240x240 px, Brain
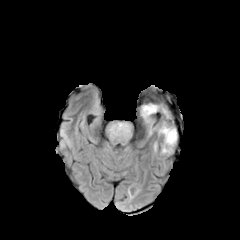
FLAIR MRI.
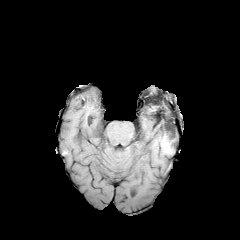
T1-weighted MR.
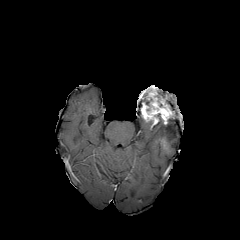
Same slice, post-contrast T1-weighted MRI.
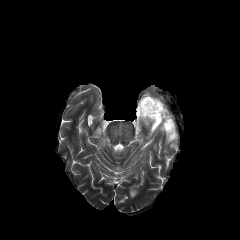
T2-weighted magnetic resonance.
Non-enhancing tumor core — l=153, t=113, r=171, b=128.
Edema — l=146, t=121, r=177, b=146.
Enhancing tumor — l=141, t=100, r=171, b=124.